512x512 px. CT image.
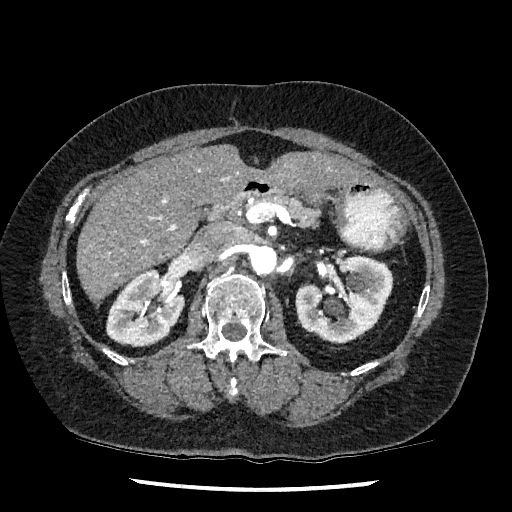

The liver is located at bbox=[77, 145, 371, 300]. 2 kidney regions appear at bbox=[296, 256, 392, 342]; bbox=[107, 261, 186, 345].